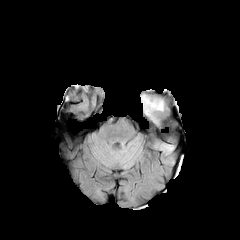
FLAIR magnetic resonance.
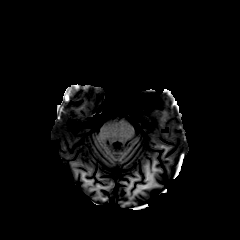
T1-weighted MR image of the same slice.
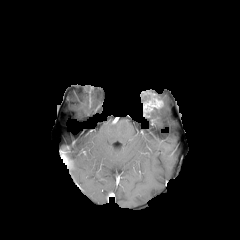
Post-contrast T1-weighted magnetic resonance.
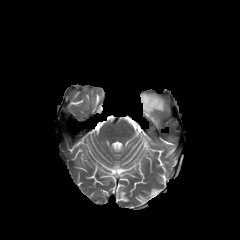
T2-weighted MR image.
Enhancing tumor = 141 93 163 116.